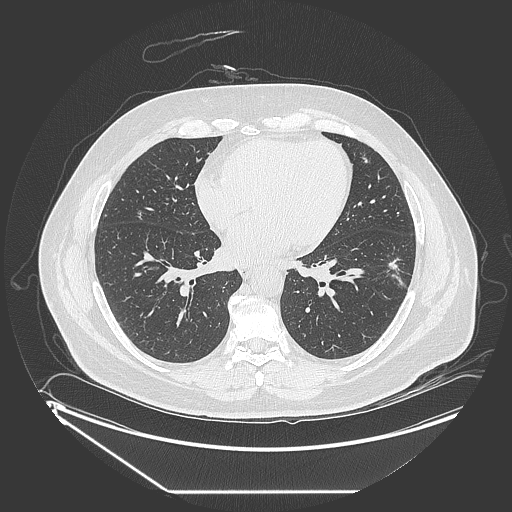

CT scan slice | Lung
Lung tumor — l=389, t=262, r=397, b=269.